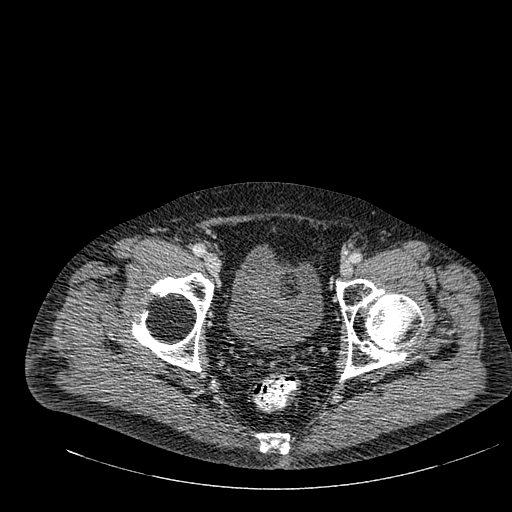

Image size 512x512 | CT slice

Urinary bladder: 227,243,323,349.